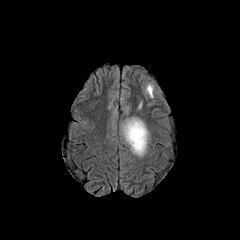
FLAIR MR image.
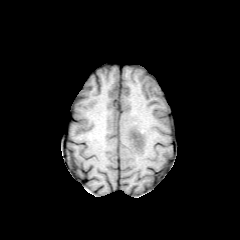
T1-weighted MRI.
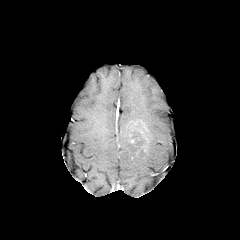
Same slice, post-contrast T1-weighted MR image.
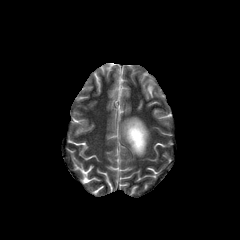
T2-weighted magnetic resonance.
Head.
Edema at <box>120,117,150,156</box>.
Non-enhancing tumor core at <box>130,130,143,147</box>.